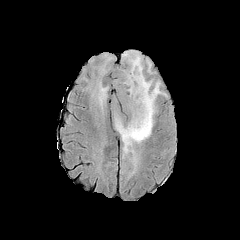
FLAIR magnetic resonance.
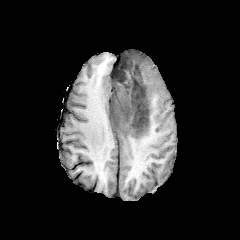
T1-weighted MRI.
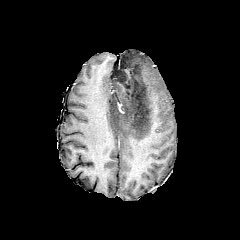
Same slice, post-contrast T1-weighted MRI.
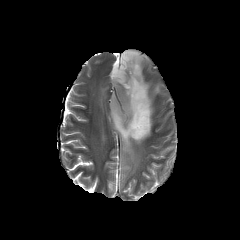
Same slice, T2-weighted MRI.
{
  "non-enhancing_tumor_core": [
    "bbox(112, 102, 121, 121)",
    "bbox(118, 59, 133, 71)",
    "bbox(122, 65, 149, 131)"
  ],
  "edema": [
    "bbox(114, 51, 166, 173)"
  ]
}